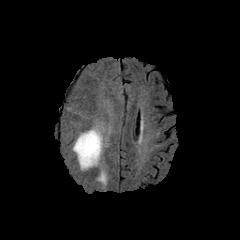
FLAIR MR image.
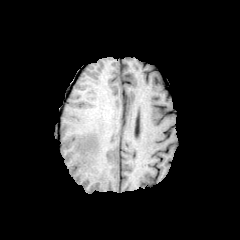
T1-weighted MRI of the same slice.
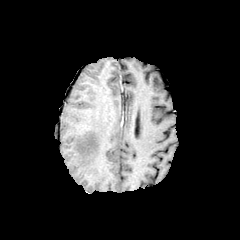
Post-contrast T1-weighted MRI.
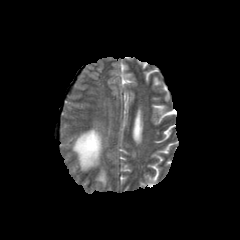
T2-weighted MR.
Brain
Edema — bbox=[72, 128, 103, 169]; bbox=[97, 170, 106, 184].